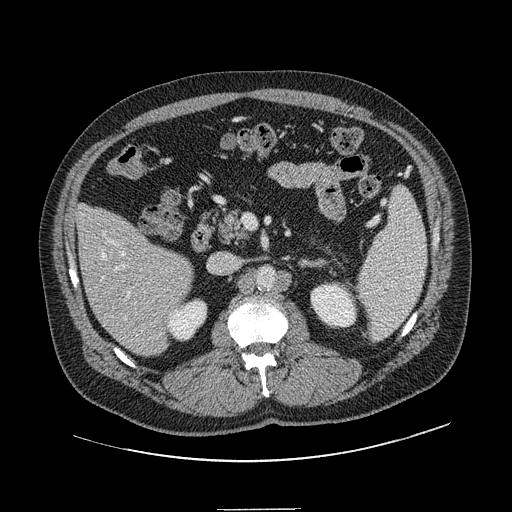
CT slice
Segmented structures:
* pancreas: 219, 212, 246, 240